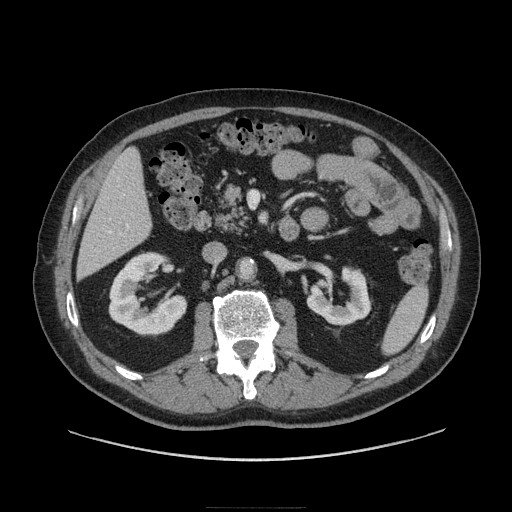 Computed tomography
{
  "pancreas": [
    "212:183:250:235"
  ]
}